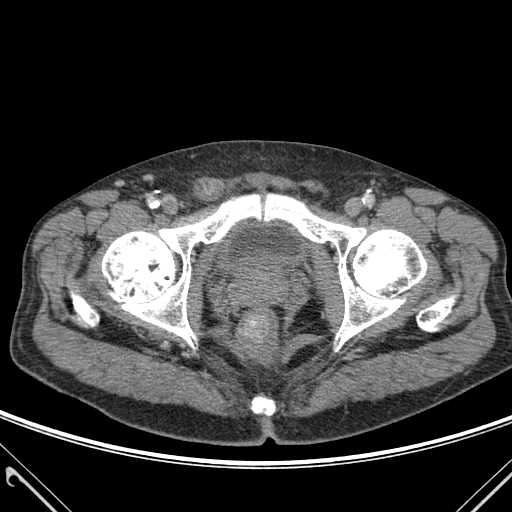 CT image
• bone: rect(252, 397, 274, 414); rect(102, 194, 426, 350); rect(417, 297, 453, 331); rect(72, 294, 98, 325)